Field of view 330x330 mm, 512x512, CT image, Slice 545 of 630 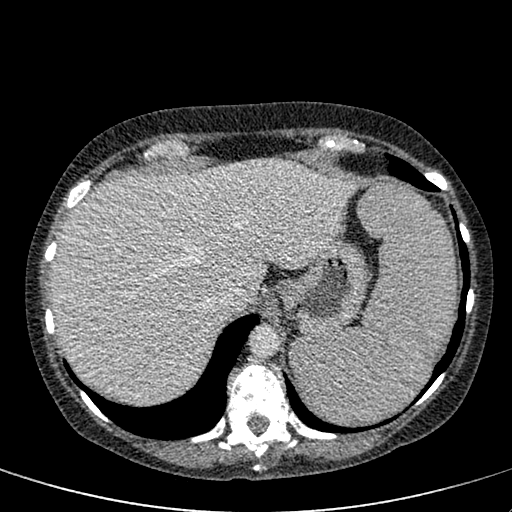
<segmentation>
  <liver>55 160 355 403</liver>
</segmentation>